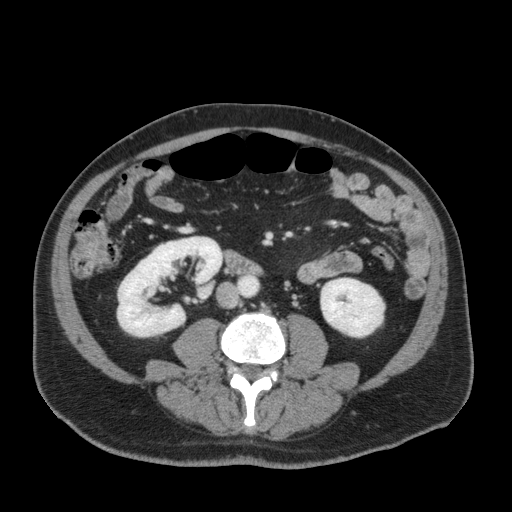

Abdomen | 512x512 | CT
2 kidney regions appear at rect(321, 278, 384, 336); rect(117, 237, 222, 336).